MR; Slice 27/33

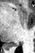
posterior_hippocampus:
  - box(7, 44, 18, 46)